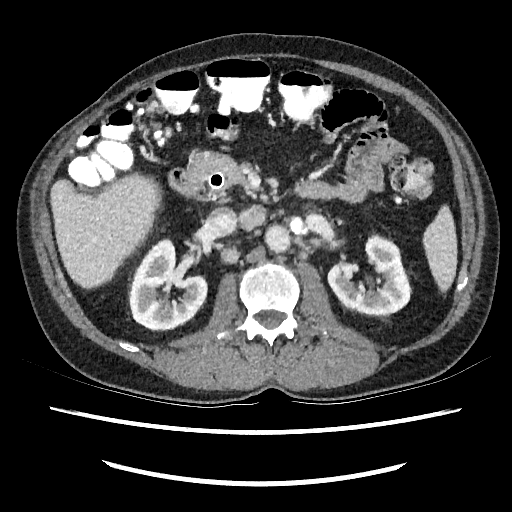 Computed tomography
Annotated regions:
* liver: [51, 175, 156, 285]
* kidney: [328, 237, 409, 314], [130, 241, 206, 329]